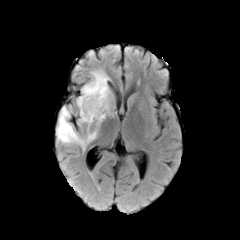
FLAIR MR.
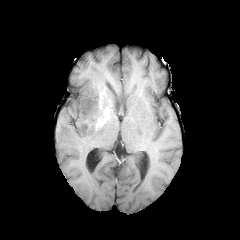
T1-weighted MRI of the same slice.
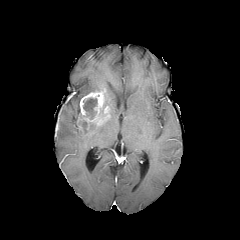
Post-contrast T1-weighted magnetic resonance of the same slice.
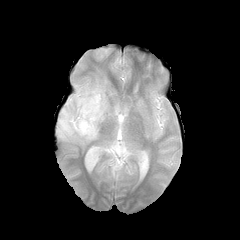
T2-weighted MR.
Head | 240x240 px
<segmentation>
  <non-enhancing_tumor_core>83, 98, 97, 120; 78, 119, 92, 125</non-enhancing_tumor_core>
  <edema>56, 69, 113, 150</edema>
  <enhancing_tumor>80, 88, 105, 123</enhancing_tumor>
</segmentation>